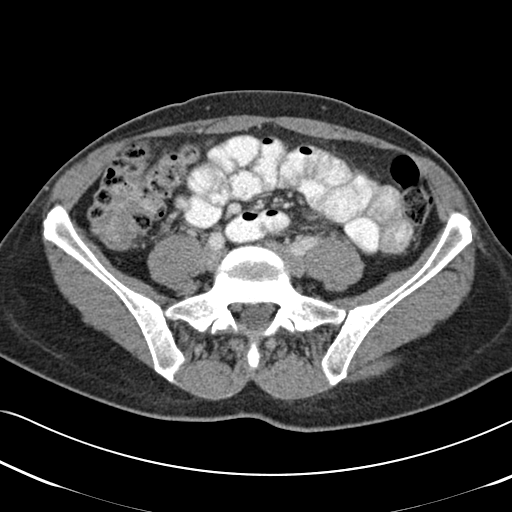
CT scan slice.
Findings:
• colon tumor: (x1=93, y1=173, x2=155, y2=249)